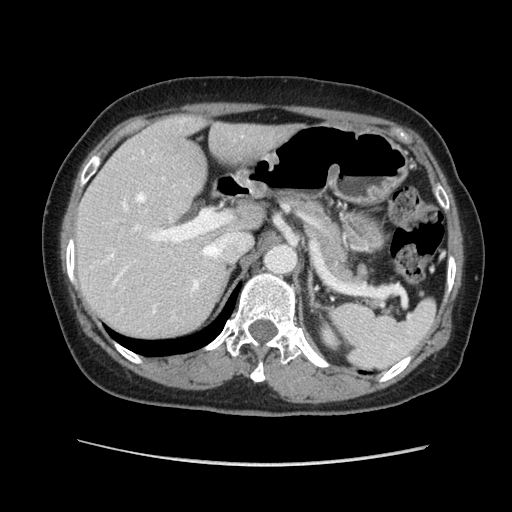 Image size 512x512 | CT scan slice

Segmented structures:
* pancreas: [x1=280, y1=192, x2=365, y2=287]